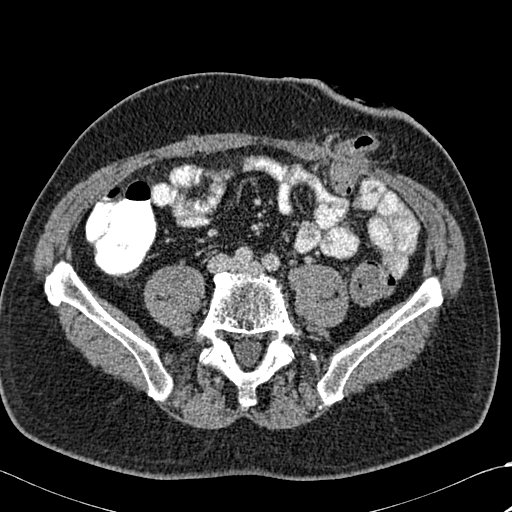 CT scan slice | 512x512 px

3 bone regions are located at 317, 278, 442, 404; 197, 272, 296, 406; 45, 262, 172, 400.